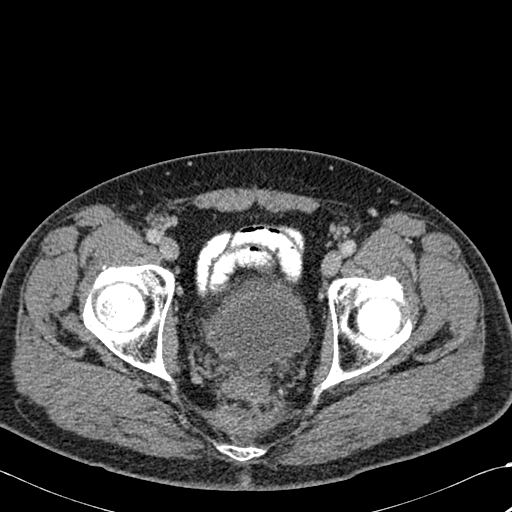 CT scan slice
bone:
  - region(322, 276, 411, 388)
  - region(219, 445, 263, 460)
  - region(83, 264, 174, 380)